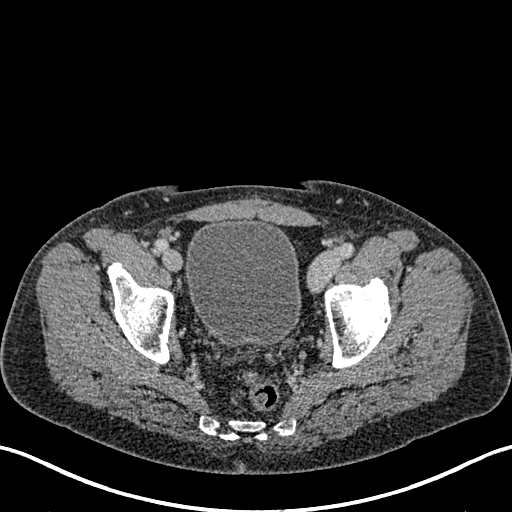 Pelvis; Image size 512x512; CT image

- urinary bladder: (185, 217, 301, 346)